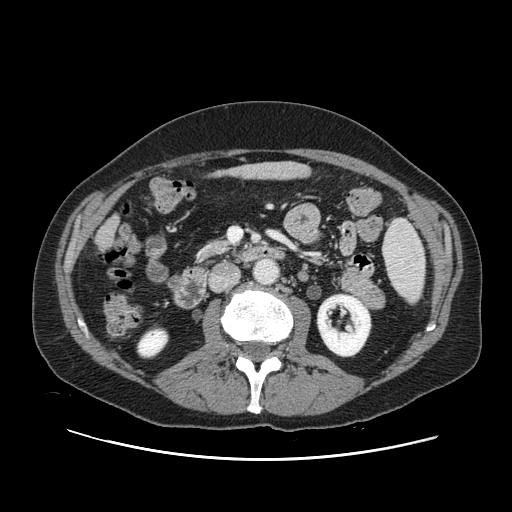
CT scan slice
• pancreas: 194:240:229:261